240x240 px
FLAIR MRI.
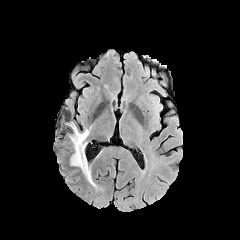
T1-weighted MRI.
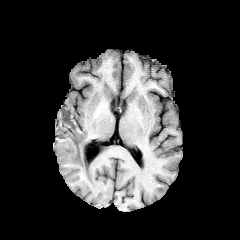
Post-contrast T1-weighted MRI.
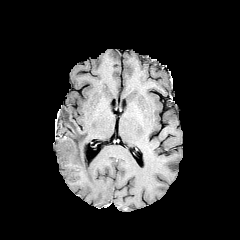
T2-weighted MR.
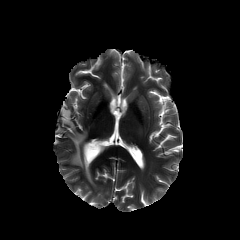
{"edema": ["[x1=68, y1=122, x2=96, y2=186]"]}